Liver; CT
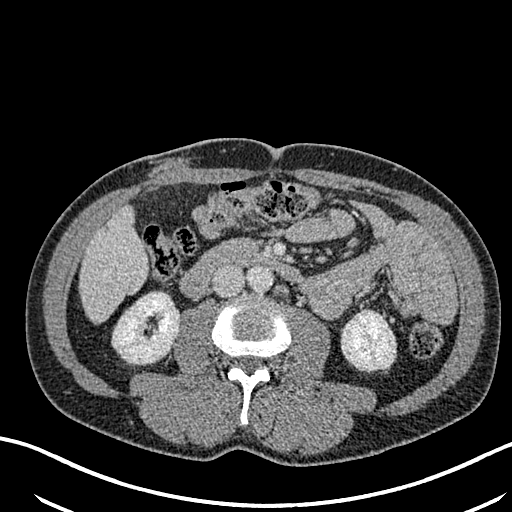 {
  "kidney": [
    "bbox=[113, 293, 179, 363]",
    "bbox=[342, 311, 395, 369]"
  ],
  "liver": [
    "bbox=[79, 206, 147, 322]"
  ],
  "liver_lesion": [
    "bbox=[102, 223, 109, 233]"
  ]
}